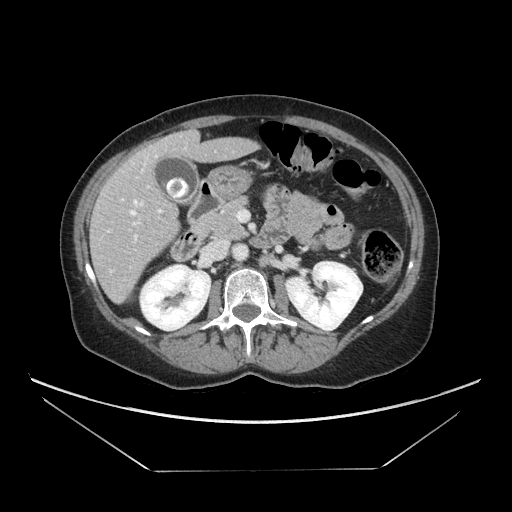
CT slice
<segmentation>
  <pancreas>bbox=[193, 197, 247, 240]</pancreas>
</segmentation>